CT image, Slice 444/647, Image size 512x512, Abdomen
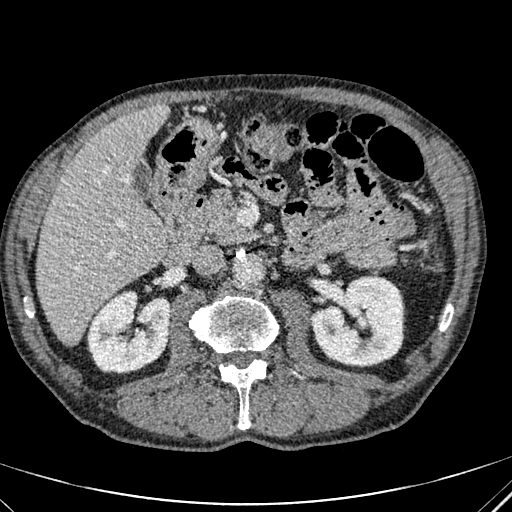
• liver: bbox(37, 106, 166, 344)
• kidney: bbox(88, 292, 169, 371); bbox(312, 278, 402, 364)